Image width 399 mm. Image size 512x512. Abdomen. CT scan slice. Slice 32 of 151. 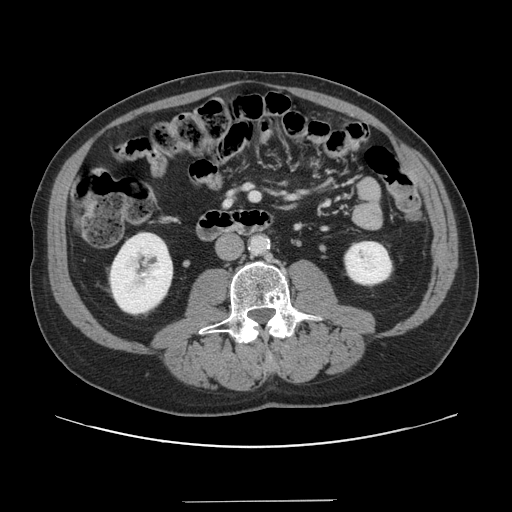
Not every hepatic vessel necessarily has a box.
Hepatic vessel: bounding box <bbox>251, 193, 257, 198</bbox>.